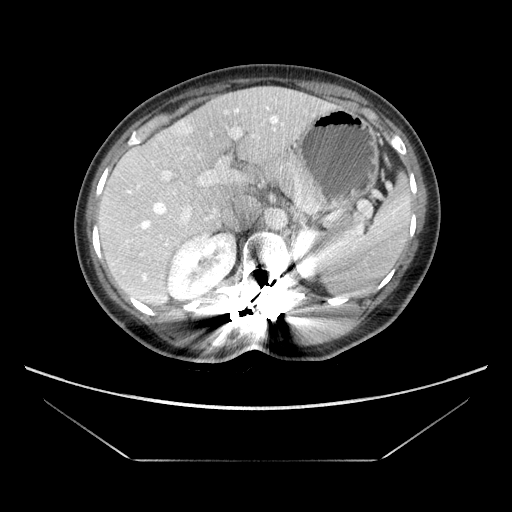

CT scan slice
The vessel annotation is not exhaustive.
6 hepatic vessel regions appear at region(235, 174, 238, 178); region(176, 206, 191, 223); region(162, 171, 169, 179); region(198, 161, 226, 185); region(231, 128, 240, 136); region(155, 204, 163, 212). The liver tumor is bounded by region(172, 122, 191, 137).